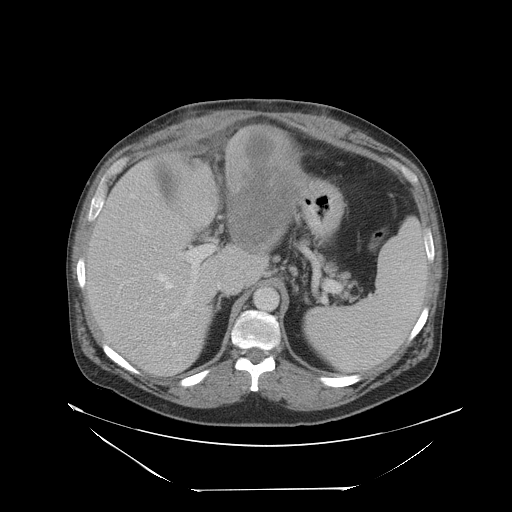 512x512 px | Computed tomography
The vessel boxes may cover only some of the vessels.
Hepatic vessel — 172,342,175,345; 179,253,181,254; 144,231,147,231; 130,194,134,197; 183,245,215,304; 156,273,173,289.
Liver tumor — 228,129,296,248.